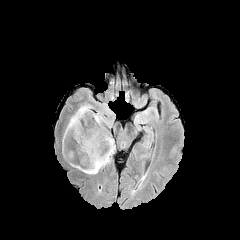
FLAIR MR.
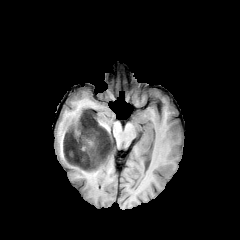
T1-weighted magnetic resonance.
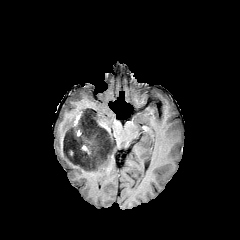
Same slice, post-contrast T1-weighted magnetic resonance.
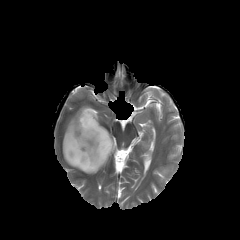
T2-weighted MR of the same slice.
Segmented structures:
• edema: rect(62, 104, 93, 152); rect(96, 112, 106, 129); rect(66, 135, 115, 173)
• non-enhancing tumor core: rect(63, 109, 113, 169)